CT scan slice, Slice index 287 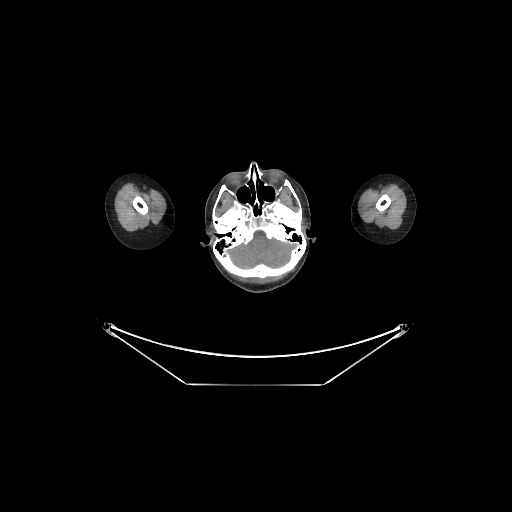

brain:
  - (left=228, top=228, right=294, bottom=267)